512x512, CT scan slice, Slice 35 of 55 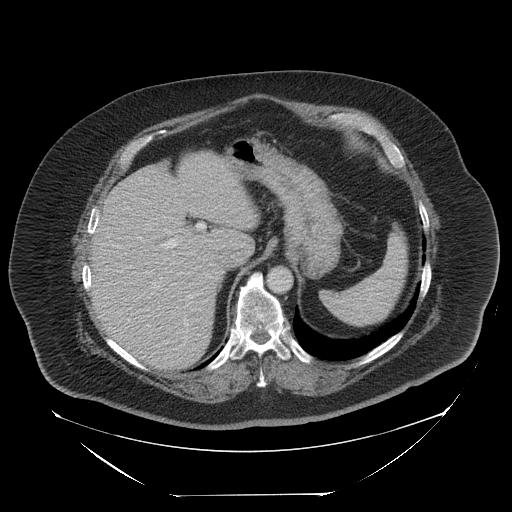

Spleen — x1=320 y1=226 x2=407 y2=324.